Image size 512x512. Image width 381 mm. CT slice.

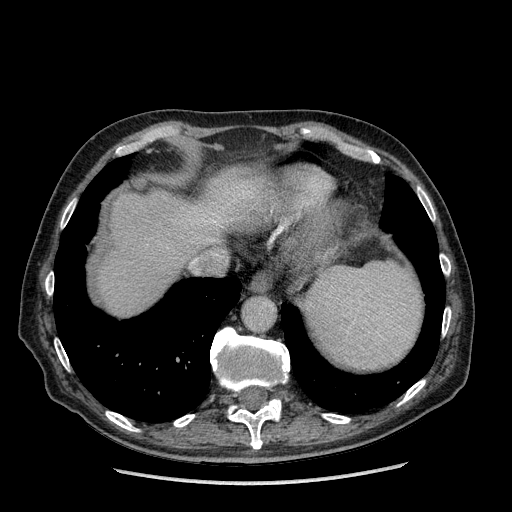

<segmentation>
  <liver>98, 169, 263, 314</liver>
</segmentation>